CT image. Slice 38/95. Field of view 399 mm wide, 2.50 mm slice spacing. 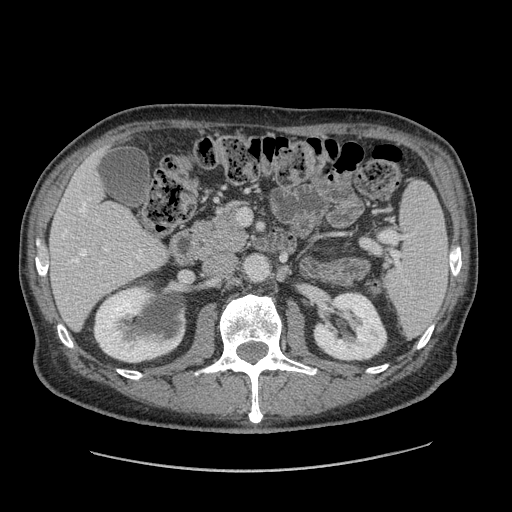
pancreas:
  - left=203, top=203, right=246, bottom=250